Head; Field of view 240x240 mm; 240x240
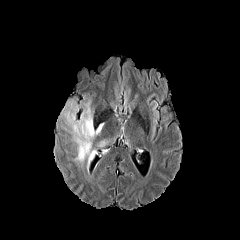
FLAIR MR.
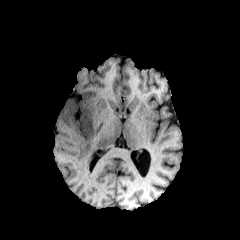
Same slice, T1-weighted magnetic resonance.
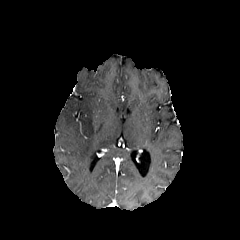
Post-contrast T1-weighted MR.
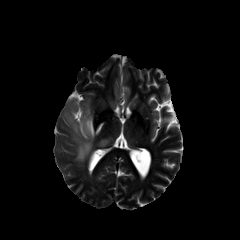
Same slice, T2-weighted magnetic resonance.
Edema = rect(75, 109, 104, 171); rect(68, 114, 80, 133).